Slice index 119 | Field of view 240 mm wide, 1.00 mm slice spacing
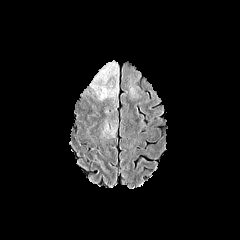
FLAIR MR image.
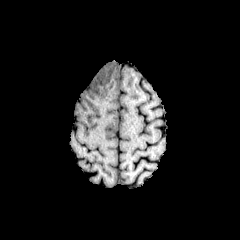
T1-weighted MRI.
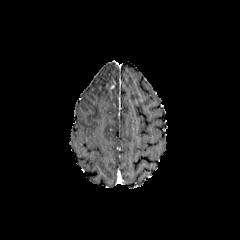
Post-contrast T1-weighted magnetic resonance.
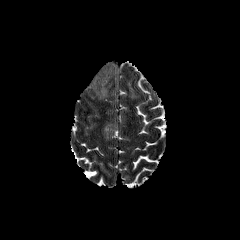
T2-weighted MR image.
2 edema regions appear at box=[98, 63, 119, 91]; box=[100, 87, 107, 98].